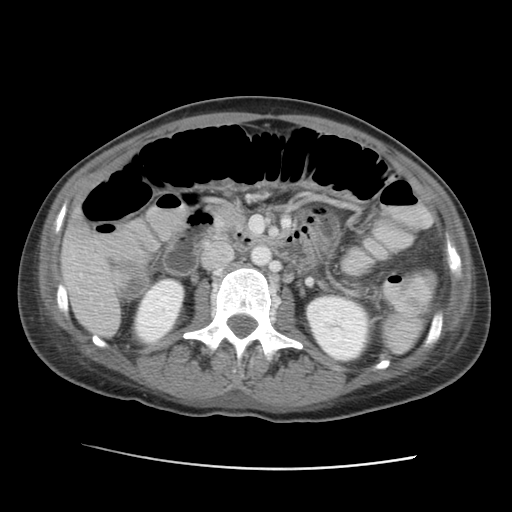
CT slice. Liver.
Kidney — 136,280,182,341; 307,295,368,360.
Liver — 62,207,115,332.